Slice index 396; Abdomen; CT slice 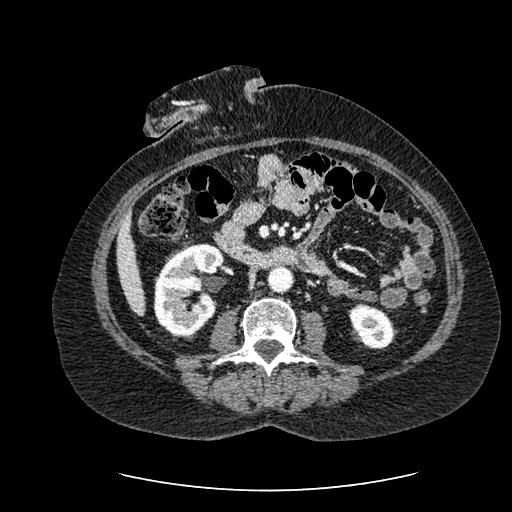 2 kidney regions are located at box=[154, 244, 222, 335]; box=[350, 305, 393, 347]. The liver is bounded by box=[117, 214, 144, 314].